Slice index 30 | CT | Field of view 500x500 mm 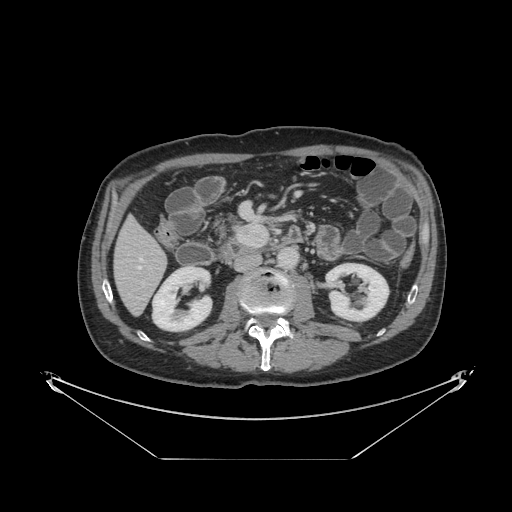
The pancreatic tumor appears at 235,223,269,248. The pancreas lies within 211,211,248,246.